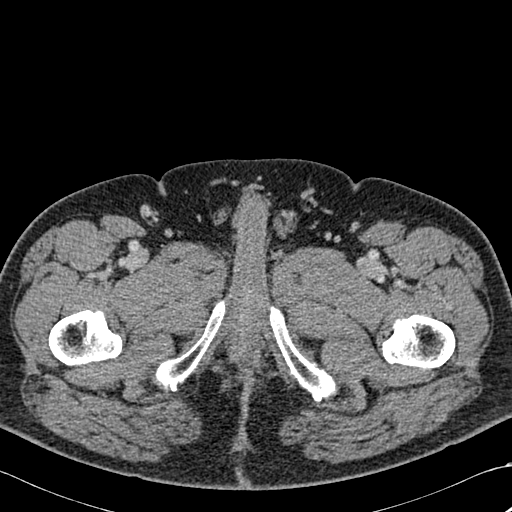 Computed tomography

4 bone regions appear at [49,310,121,365], [270,307,335,400], [382,315,454,368], [156,302,224,390].